Field of view 408x408 mm. Computed tomography.

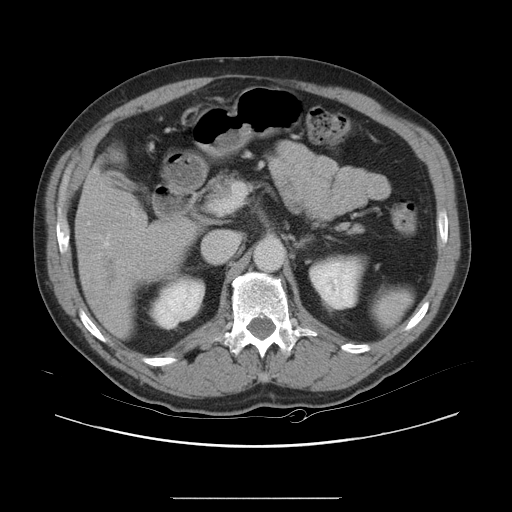

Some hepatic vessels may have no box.
Hepatic vessel — 104 236 109 247.
Liver tumor — 100 259 119 287.